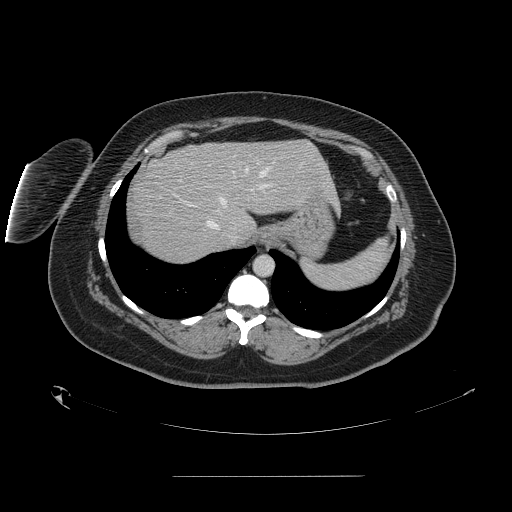

CT

Spleen at box(301, 238, 389, 291).